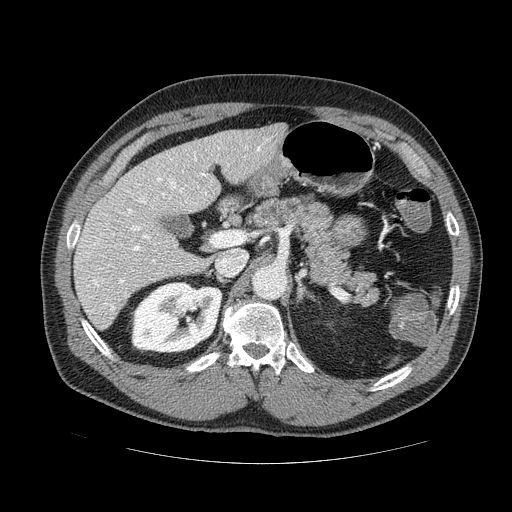

512x512, CT slice, Abdomen
Pancreas at left=246, top=194, right=381, bottom=306.